CT scan slice
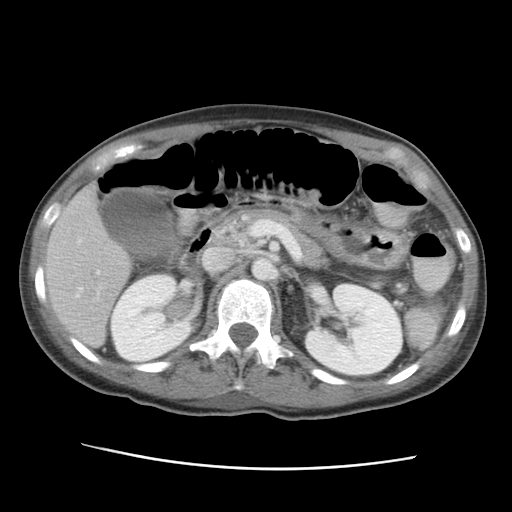

liver: box=[45, 186, 130, 346] | kidney: box=[305, 284, 402, 375]; box=[111, 275, 194, 361]; box=[179, 280, 193, 292]